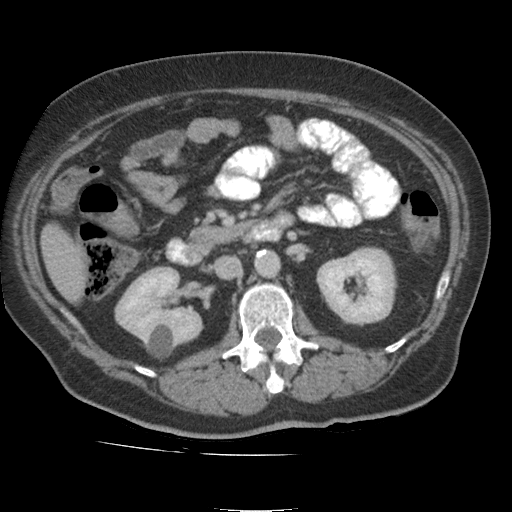 Computed tomography.

kidney: <bbox>114, 270, 200, 342</bbox>, <bbox>321, 249, 392, 321</bbox> | liver: <bbox>45, 228, 86, 300</bbox>